Slice index 29 | Abdomen | 512x512 px | CT image
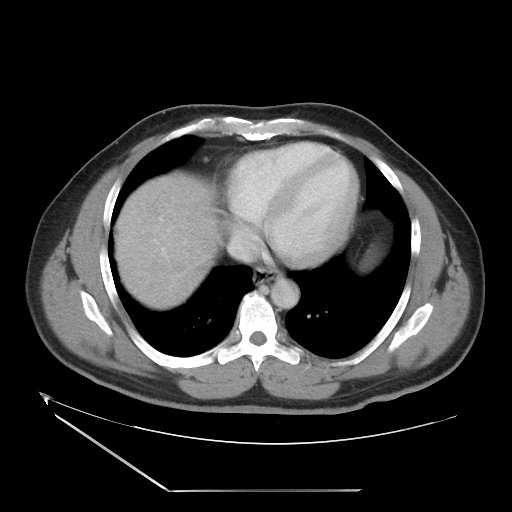

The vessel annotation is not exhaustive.
Hepatic vessel: bounding box {"x1": 229, "y1": 229, "x2": 255, "y2": 262}, {"x1": 162, "y1": 248, "x2": 164, "y2": 250}, {"x1": 184, "y1": 241, "x2": 185, "y2": 243}.